FLAIR MR.
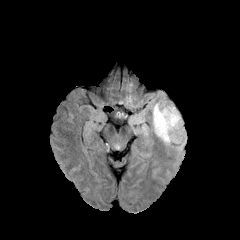
T1-weighted MR.
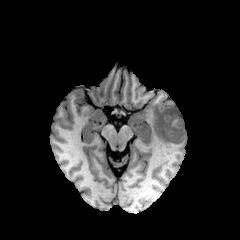
Post-contrast T1-weighted magnetic resonance.
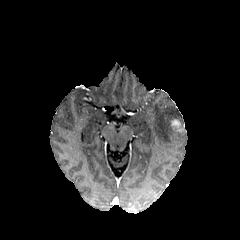
T2-weighted MRI.
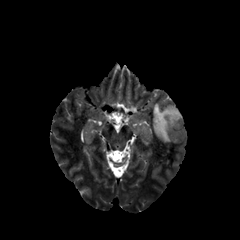
edema:
  - <box>152,103,180,143</box>
enhancing_tumor:
  - <box>171,119,180,127</box>